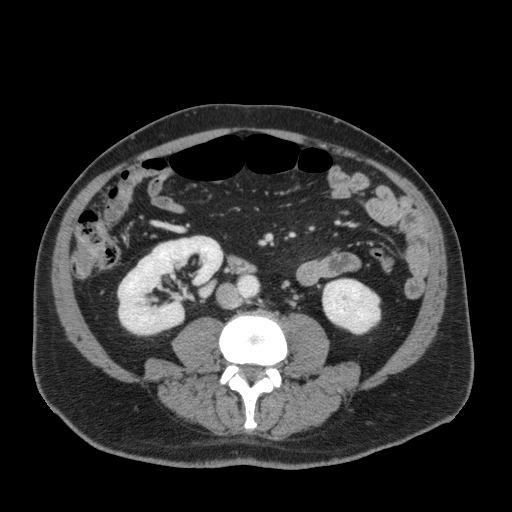 Abdomen | CT slice
{
  "kidney": [
    "<box>118,236,222,333</box>",
    "<box>323,279,379,333</box>"
  ]
}